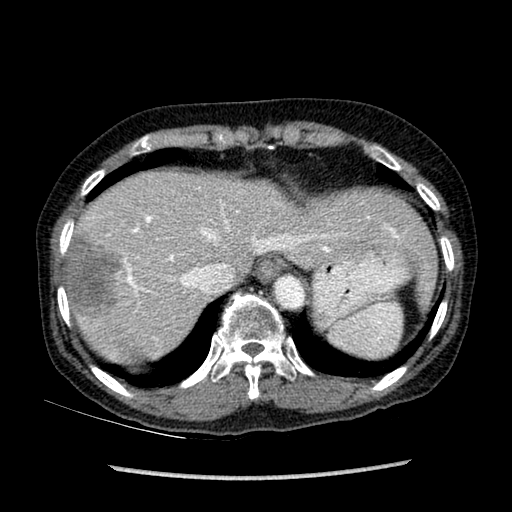 CT scan slice. Liver: bounding box box=[71, 168, 437, 362].
Liver lesion: bounding box box=[62, 231, 123, 316].